FLAIR magnetic resonance.
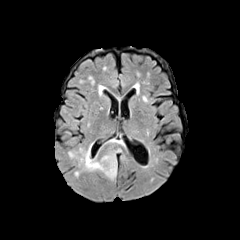
T1-weighted MRI.
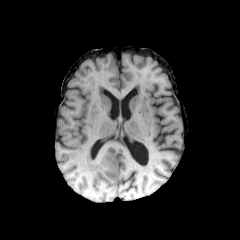
Post-contrast T1-weighted MR.
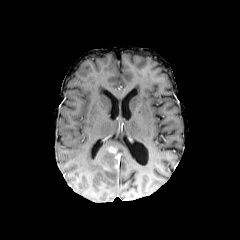
T2-weighted MR image.
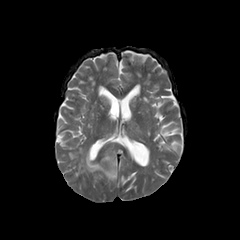
Enhancing tumor at [107, 146, 121, 172].
Non-enhancing tumor core at [100, 148, 117, 173].
Edema at [79, 142, 116, 179], [68, 152, 77, 158], [103, 138, 125, 152].